240x240 px
FLAIR MRI.
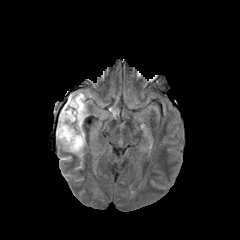
T1-weighted MR image.
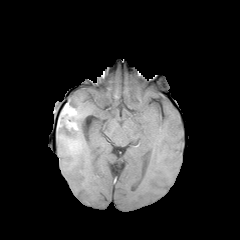
Post-contrast T1-weighted MR.
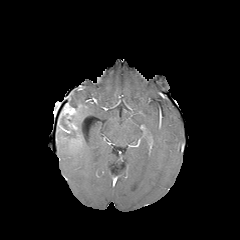
T2-weighted MR image.
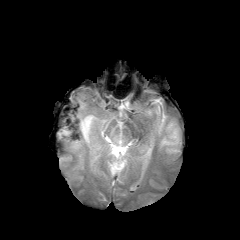
enhancing_tumor:
  - [x1=64, y1=106, x2=76, y2=118]
non-enhancing_tumor_core:
  - [x1=72, y1=106, x2=80, y2=117]
  - [x1=66, y1=140, x2=78, y2=147]
  - [x1=59, y1=102, x2=73, y2=128]
  - [x1=82, y1=121, x2=87, y2=137]
  - [x1=58, y1=126, x2=66, y2=140]
edema:
  - [x1=56, y1=90, x2=97, y2=159]